FLAIR MR image.
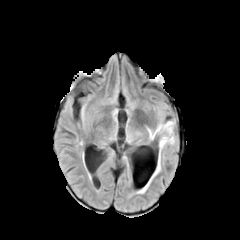
T1-weighted MRI.
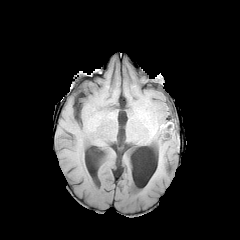
Post-contrast T1-weighted magnetic resonance.
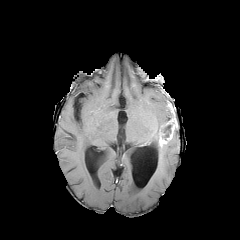
T2-weighted MRI.
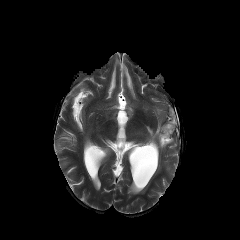
Brain
non-enhancing_tumor_core:
  - rect(158, 122, 173, 140)
edema:
  - rect(147, 123, 164, 143)
  - rect(153, 146, 161, 175)
enhancing_tumor:
  - rect(159, 133, 171, 145)